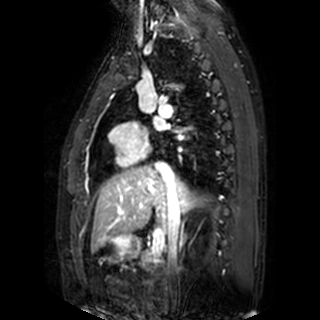
Magnetic resonance

Segmented structures:
* left atrium: (left=156, top=120, right=167, bottom=129)